240x240.
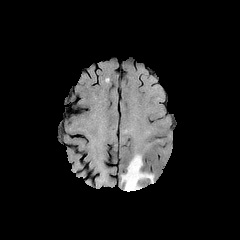
FLAIR MR image.
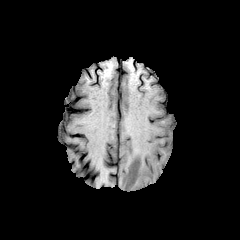
T1-weighted MR.
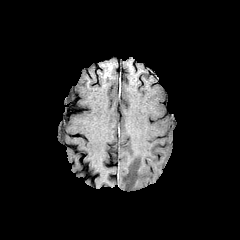
Post-contrast T1-weighted MR image.
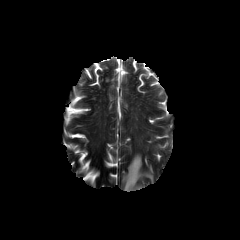
Same slice, T2-weighted MRI.
edema: l=121, t=155, r=153, b=191